Computed tomography; Image size 512x512; Abdomen; Slice 22/34 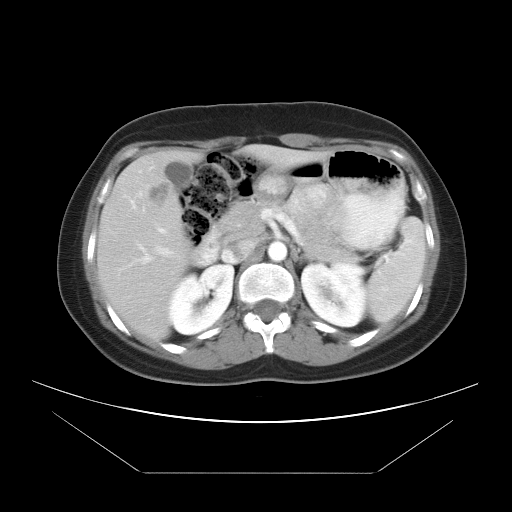

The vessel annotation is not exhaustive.
liver_tumor:
  - box(146, 180, 173, 206)
hepatic_vessel:
  - box(155, 246, 173, 256)
  - box(262, 209, 271, 224)
  - box(134, 244, 152, 263)
  - box(157, 226, 166, 234)